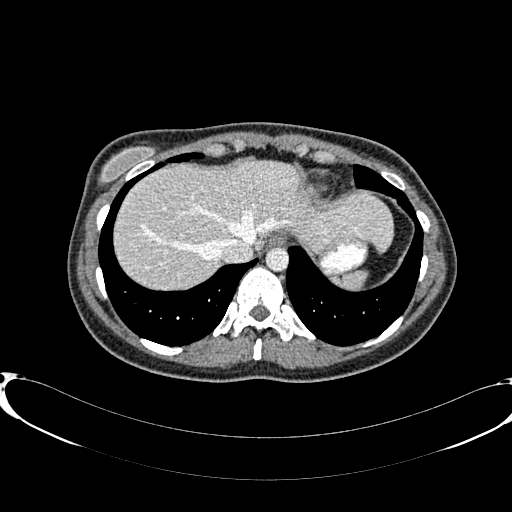
Computed tomography. Liver.
Liver: bounding box <box>114,160,392,288</box>.